Field of view 32x49 mm, 32x49 px, Medial temporal lobe, Slice 14 of 38, MRI slice

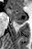
The posterior hippocampus is bounded by 16:22:23:24. The anterior hippocampus appears at 7:9:27:21.